Thorax, CT slice, Image width 351 mm

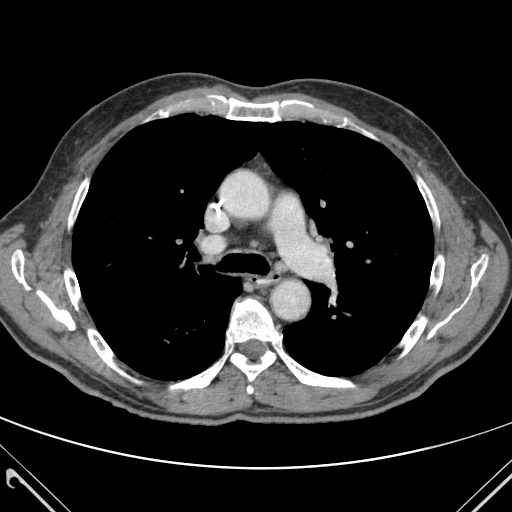 {"bone": ["<bbox>12, 250, 29, 289</bbox>", "<bbox>64, 270, 80, 308</bbox>", "<bbox>418, 178, 439, 224</bbox>", "<bbox>428, 293, 470, 338</bbox>", "<bbox>69, 179, 88, 225</bbox>", "<bbox>88, 329, 125, 375</bbox>", "<bbox>430, 256, 444, 291</bbox>", "<bbox>156, 107, 175, 116</bbox>", "<bbox>319, 113, 352, 126</bbox>", "<bbox>209, 96, 314, 121</bbox>", "<bbox>401, 317, 426, 355</bbox>", "<bbox>471, 255, 487, 289</bbox>", "<bbox>170, 299, 353, 388</bbox>", "<bbox>37, 290, 74, 329</bbox>"], "lung": ["<bbox>72, 114, 433, 380</bbox>"]}